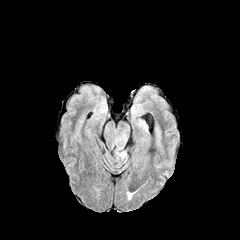
FLAIR MRI.
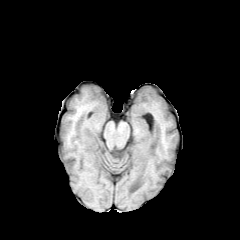
T1-weighted MRI.
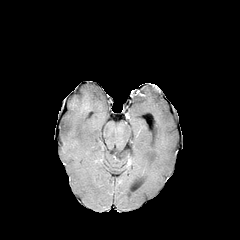
Post-contrast T1-weighted magnetic resonance of the same slice.
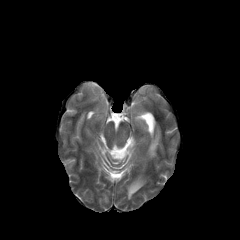
T2-weighted magnetic resonance.
Head
The edema is at [x1=114, y1=144, x2=127, y2=160].